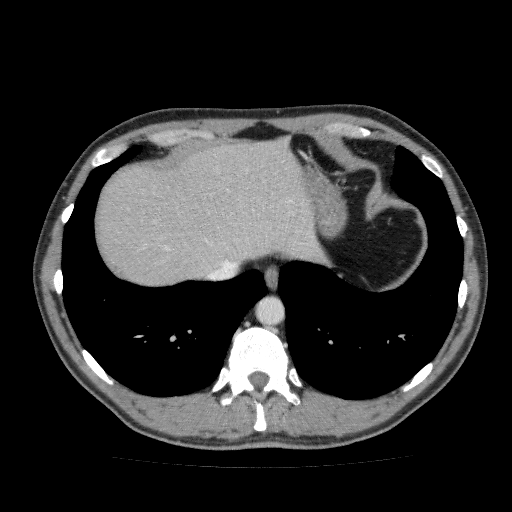
Computed tomography
Liver at (x1=96, y1=134, x2=332, y2=286).